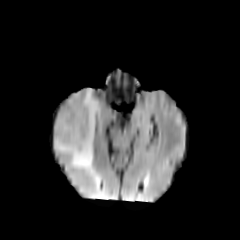
FLAIR magnetic resonance.
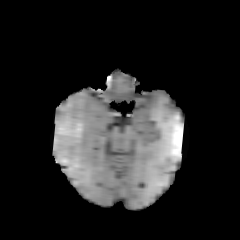
Same slice, T1-weighted MRI.
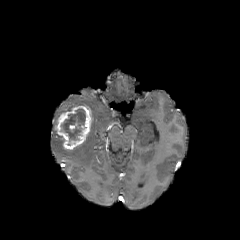
Same slice, post-contrast T1-weighted MRI.
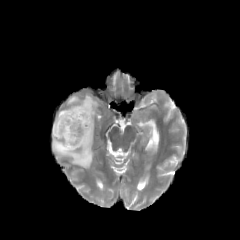
Same slice, T2-weighted MRI.
Head.
The non-enhancing tumor core is bounded by box=[59, 108, 86, 141]. The edema lies within box=[53, 89, 101, 170]. The enhancing tumor lies within box=[55, 104, 92, 150].